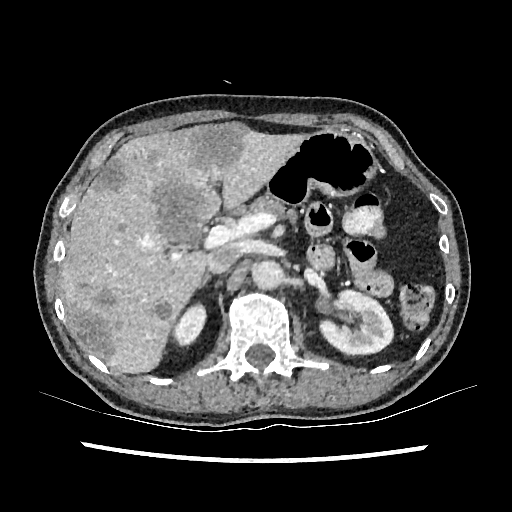
512x512 px | CT slice

<segmentation>
  <liver>(62,130,303,372)</liver>
  <kidney>(175,307,205,343), (320,290,394,358)</kidney>
  <focal_liver_lesion>(95,290,117,308), (181,124,248,168), (77,283,88,291), (152,182,200,241), (65,255,73,265), (147,150,159,163), (72,312,113,354), (94,158,125,189), (150,302,171,319), (118,224,125,231)</focal_liver_lesion>
</segmentation>